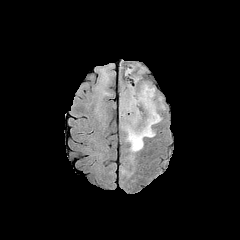
FLAIR MRI.
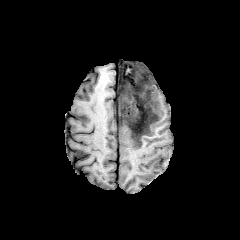
T1-weighted MR of the same slice.
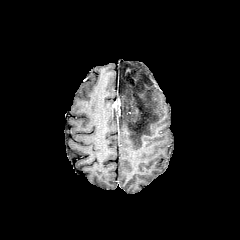
Same slice, post-contrast T1-weighted MR image.
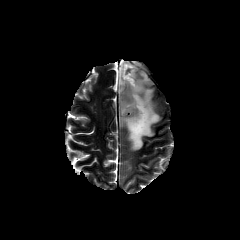
T2-weighted MRI of the same slice.
Annotated regions:
• non-enhancing tumor core: {"x1": 120, "y1": 67, "x2": 133, "y2": 82}, {"x1": 118, "y1": 84, "x2": 157, "y2": 141}
• edema: {"x1": 119, "y1": 64, "x2": 161, "y2": 152}